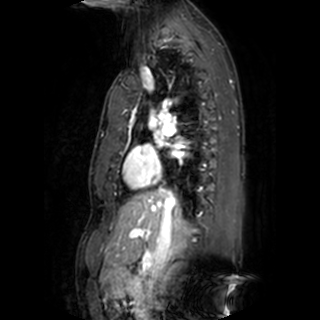

320x320. MR.
Left atrium: bounding box x1=155 y1=136 x2=163 y2=145, x1=171 y1=146 x2=182 y2=156.